Image size 512x512, CT scan slice, Slice 405/677
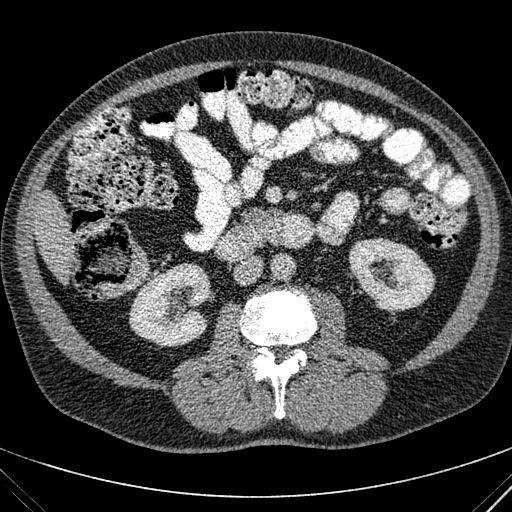

Kidney = 130 263 210 345, 349 238 434 310.
Liver = 36 190 70 282.